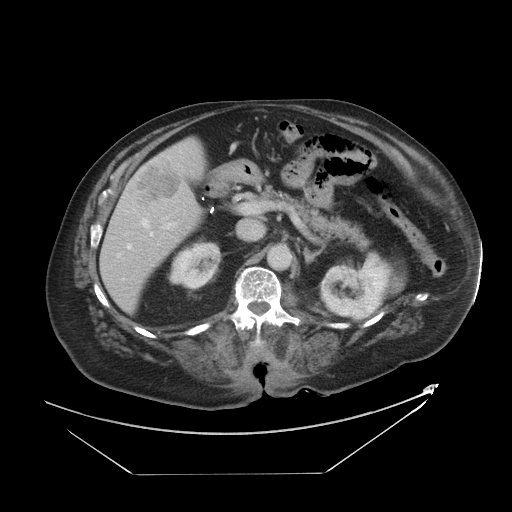
CT | Image size 512x512
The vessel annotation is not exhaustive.
The hepatic vessel is bounded by 161, 222, 176, 228. The liver tumor is at 132, 156, 182, 208.